Computed tomography | Slice 398 of 751

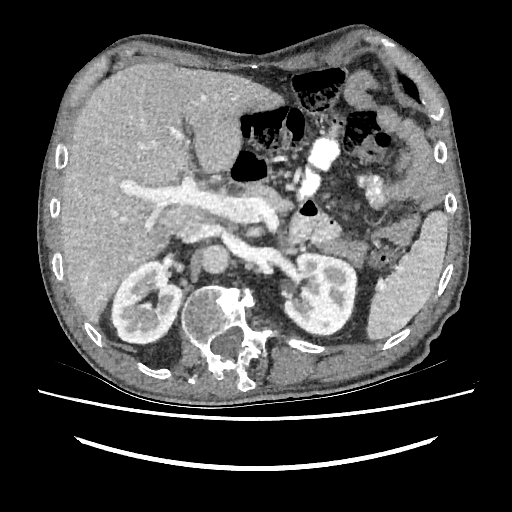

• kidney: [285,253,355,334], [112,262,181,343]
• liver: [62,63,281,321]